CT image. Abdomen.

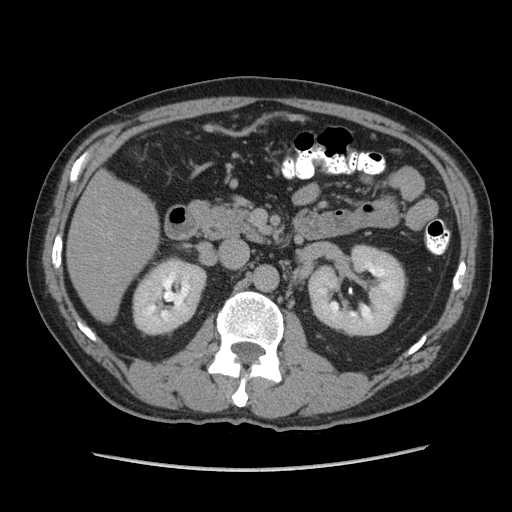
{
  "pancreas": [
    "(left=200, top=207, right=264, bottom=242)"
  ]
}